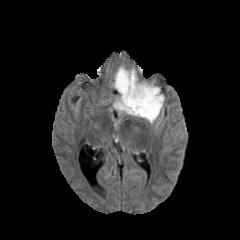
FLAIR MR image.
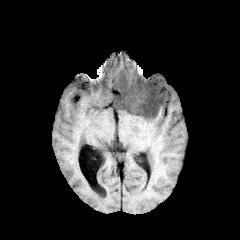
T1-weighted MRI.
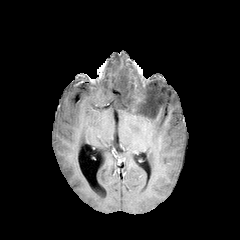
Post-contrast T1-weighted MRI of the same slice.
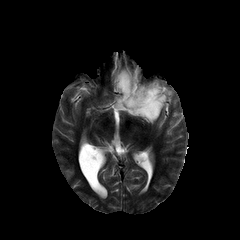
T2-weighted MRI of the same slice.
240x240
Non-enhancing tumor core = rect(119, 76, 127, 95); rect(147, 88, 159, 115); rect(141, 103, 147, 113).
Edema = rect(112, 65, 166, 126).